Field of view 240x240 mm, Brain
FLAIR magnetic resonance.
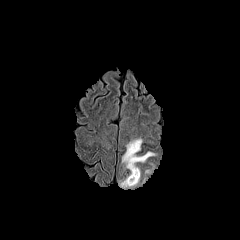
T1-weighted MR image.
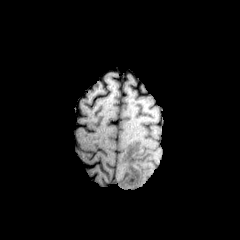
Post-contrast T1-weighted magnetic resonance.
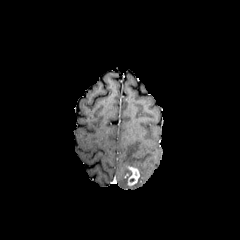
T2-weighted MR.
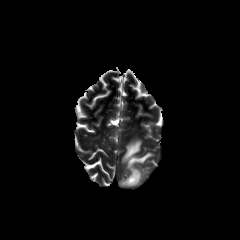
2 edema regions are located at {"x1": 118, "y1": 178, "x2": 133, "y2": 189}, {"x1": 122, "y1": 140, "x2": 153, "y2": 167}. The enhancing tumor is located at {"x1": 128, "y1": 166, "x2": 139, "y2": 185}.